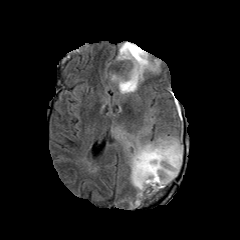
FLAIR MRI.
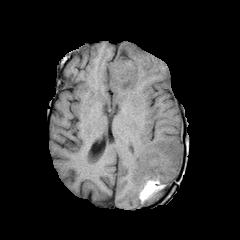
Same slice, T1-weighted magnetic resonance.
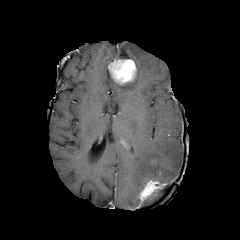
Post-contrast T1-weighted MRI.
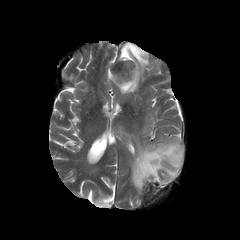
T2-weighted MRI of the same slice.
Head
Findings:
- non-enhancing tumor core: box=[108, 50, 131, 74]
- edema: box=[131, 137, 183, 192]; box=[118, 42, 159, 93]
- enhancing tumor: box=[139, 180, 160, 199]; box=[111, 59, 136, 85]